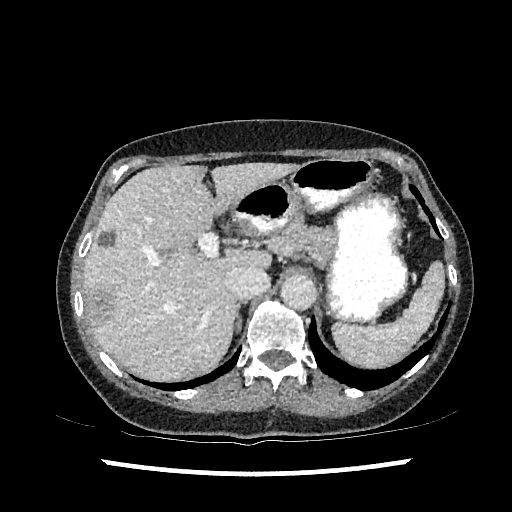

Computed tomography
Segmented structures:
• liver lesion: l=98, t=232, r=116, b=248; l=86, t=285, r=114, b=325
• liver: l=85, t=163, r=294, b=378